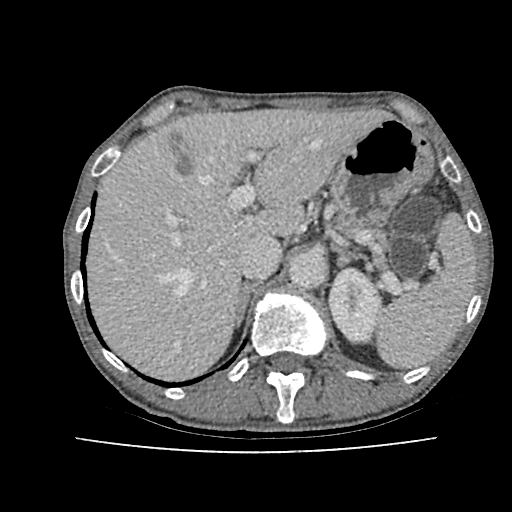 Abdomen. CT image.

hepatic_lesion:
  - bbox(165, 131, 192, 175)
kidney:
  - bbox(329, 272, 379, 340)
liver:
  - bbox(89, 110, 378, 379)